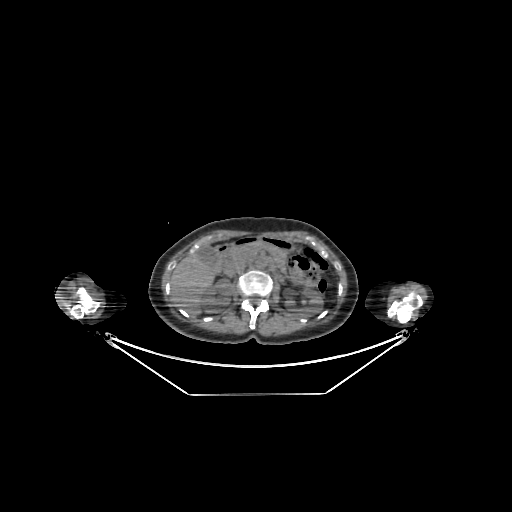
CT slice
2 liver regions appear at (x1=169, y1=251, x2=218, y2=316), (x1=233, y1=248, x2=241, y2=256). 2 kidney regions appear at (x1=284, y1=285, x2=323, y2=319), (x1=199, y1=277, x2=232, y2=312).